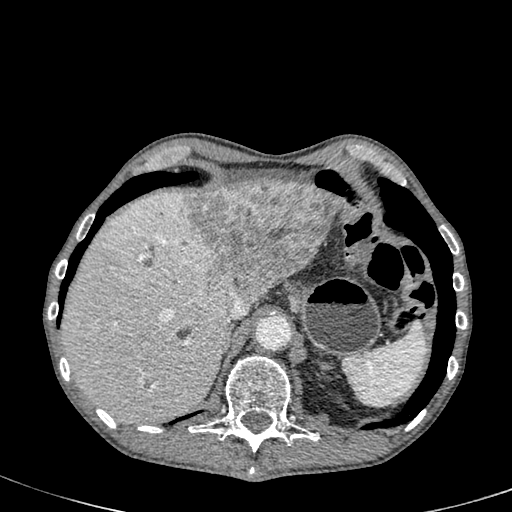 CT scan slice.
The liver appears at (x1=61, y1=192, x2=239, y2=423). The focal liver lesion is at (x1=185, y1=181, x2=338, y2=302).